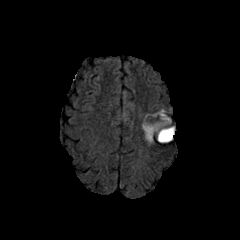
FLAIR MR image.
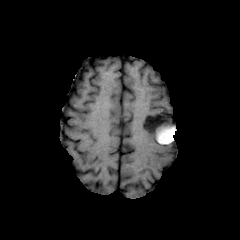
T1-weighted MRI.
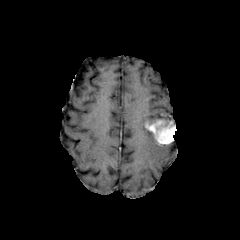
Post-contrast T1-weighted MRI.
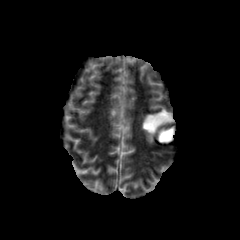
T2-weighted MRI.
enhancing_tumor:
  - (144,119,173,142)
non-enhancing_tumor_core:
  - (145,110,171,123)
edema:
  - (141,108,170,144)